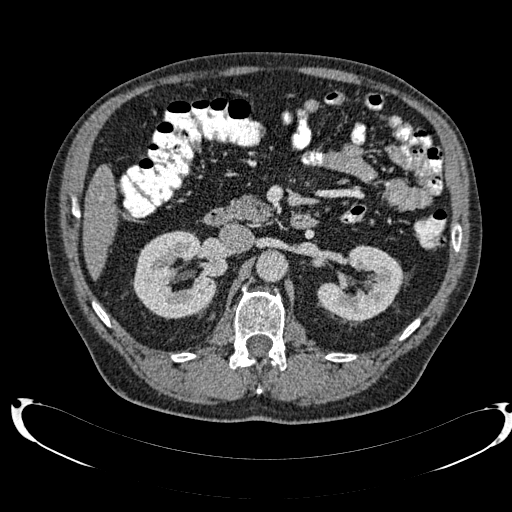

CT image. Liver. Annotated regions:
* kidney: <box>133,231,227,318</box>, <box>317,245,403,322</box>
* liver: <box>83,166,116,277</box>